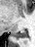
Hippocampus, MRI slice
Posterior hippocampus: (13,30,27,39).